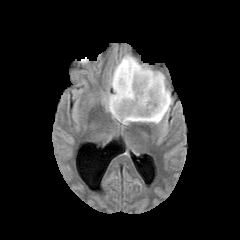
FLAIR MR.
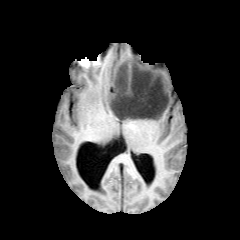
Same slice, T1-weighted MRI.
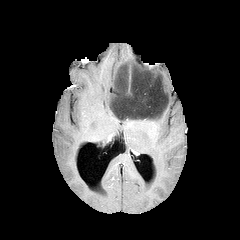
Post-contrast T1-weighted MR image of the same slice.
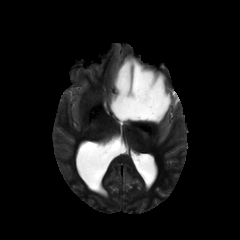
T2-weighted magnetic resonance.
Brain. 240x240.
• non-enhancing tumor core: 111, 60, 169, 120
• enhancing tumor: 128, 67, 130, 92
• edema: 105, 53, 173, 126